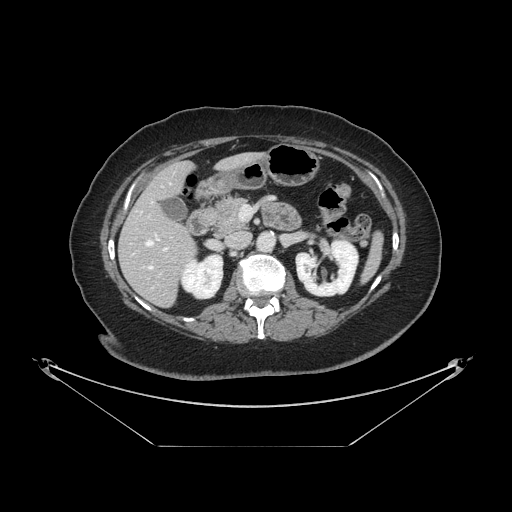

CT. {
  "pancreas": [
    "rect(205, 198, 246, 238)"
  ],
  "pancreatic_tumor": [
    "rect(225, 205, 235, 216)"
  ]
}